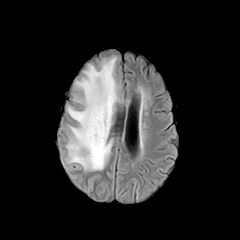
FLAIR MRI.
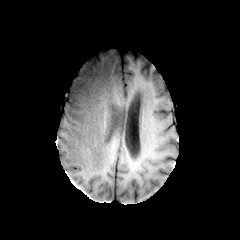
T1-weighted MR.
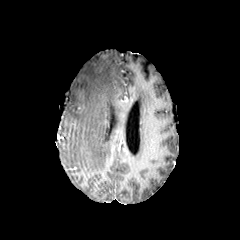
Post-contrast T1-weighted magnetic resonance of the same slice.
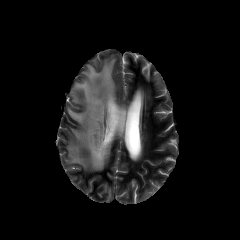
T2-weighted magnetic resonance of the same slice.
240x240 px
Edema: l=67, t=57, r=117, b=170.